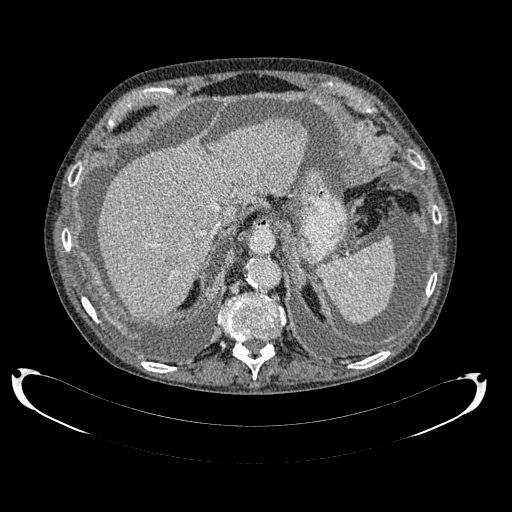
CT slice. Abdomen.
The liver appears at (97,117,307,321).